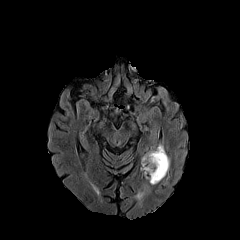
FLAIR MRI.
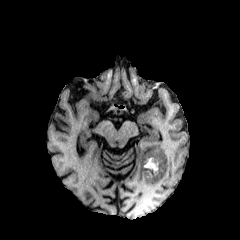
T1-weighted magnetic resonance.
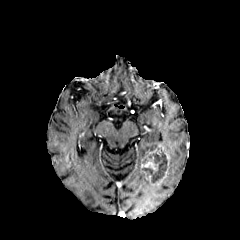
Post-contrast T1-weighted MR image.
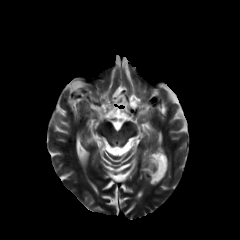
T2-weighted MR image.
Brain
{"non-enhancing_tumor_core": ["(left=145, top=153, right=166, bottom=183)"], "edema": ["(left=144, top=174, right=161, bottom=185)"], "enhancing_tumor": ["(left=158, top=145, right=169, bottom=180)", "(left=141, top=151, right=158, bottom=179)"]}